FLAIR magnetic resonance.
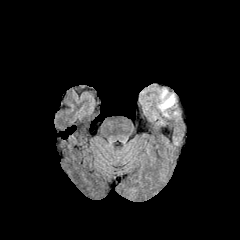
T1-weighted magnetic resonance.
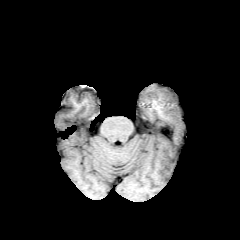
Post-contrast T1-weighted MR image.
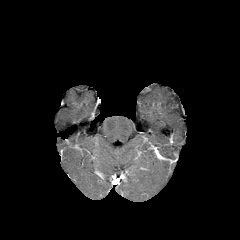
T2-weighted magnetic resonance.
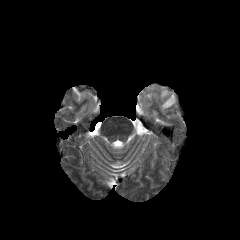
The edema is bounded by (left=140, top=85, right=180, bottom=124).